240x240 px. Head.
FLAIR MR image.
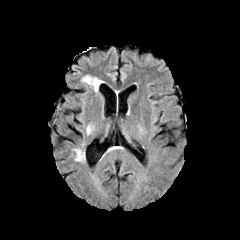
T1-weighted MR image.
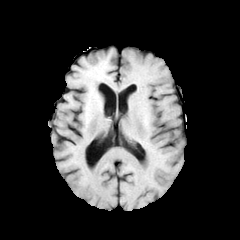
Post-contrast T1-weighted MR image.
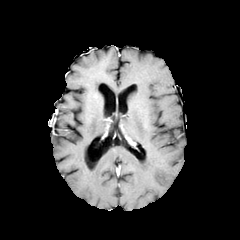
T2-weighted MR.
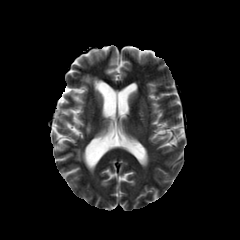
Edema: bounding box box=[74, 148, 85, 162]; box=[86, 124, 93, 134]; box=[81, 75, 104, 92].